MR
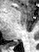
Posterior hippocampus: (x1=9, y1=41, x2=18, y2=46).